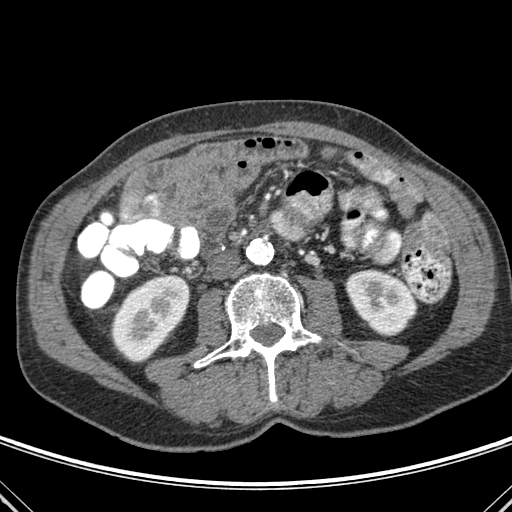 Computed tomography; 512x512
bone: region(194, 273, 321, 402) | kidney: region(347, 271, 415, 334); region(113, 276, 188, 360)